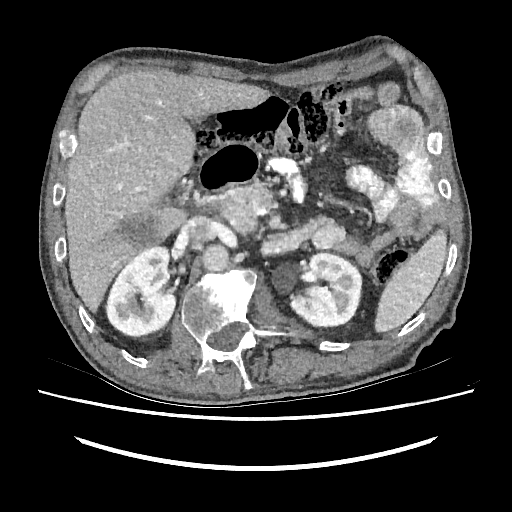 Abdomen; CT image
<segmentation>
  <liver>[x1=65, y1=70, x2=268, y2=312]</liver>
  <kidney>[x1=107, y1=247, x2=175, y2=335], [x1=291, y1=253, x2=361, y2=325]</kidney>
  <liver_lesion>[x1=114, y1=213, x2=162, y2=250]</liver_lesion>
</segmentation>